Slice index 111 | Head
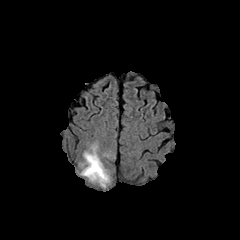
FLAIR magnetic resonance.
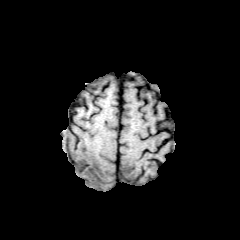
Same slice, T1-weighted MRI.
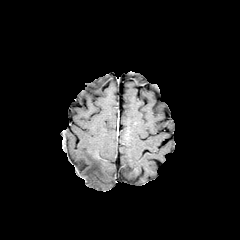
Post-contrast T1-weighted MRI.
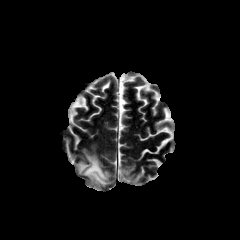
T2-weighted magnetic resonance.
Segmented structures:
• edema: <bbox>78, 144, 114, 188</bbox>